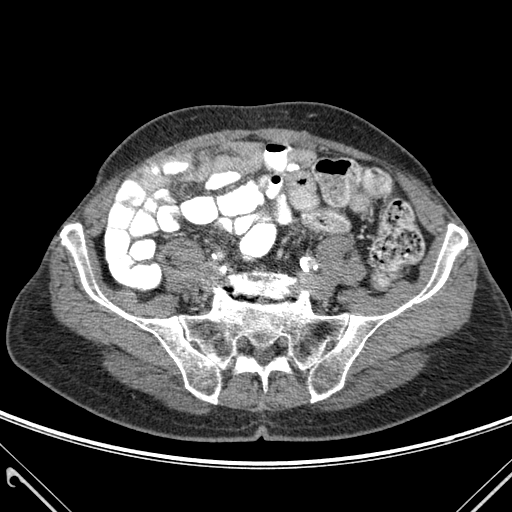
Image size 512x512; CT scan slice
<segmentation>
  <bone>left=60, top=223, right=467, bottom=403; left=235, top=356, right=289, bottom=390</bone>
</segmentation>